FLAIR MRI.
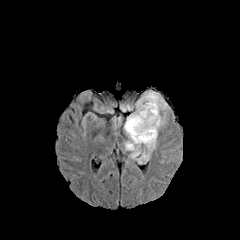
T1-weighted magnetic resonance.
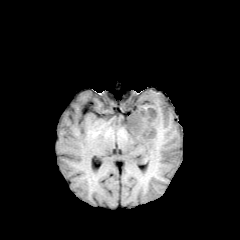
Post-contrast T1-weighted MRI.
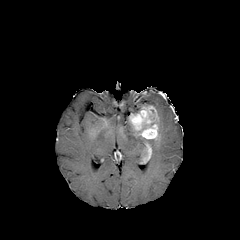
T2-weighted MR image.
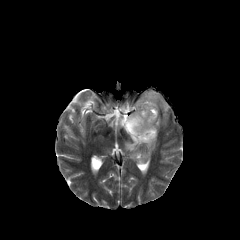
240x240, Brain
Non-enhancing tumor core — bbox(125, 117, 146, 137).
Enhancing tumor — bbox(141, 143, 151, 163); bbox(129, 106, 158, 138).
Edema — bbox(112, 115, 121, 129); bbox(120, 103, 133, 111); bbox(133, 90, 170, 138); bbox(123, 123, 157, 163).